Liver | CT | Field of view 369x369 mm 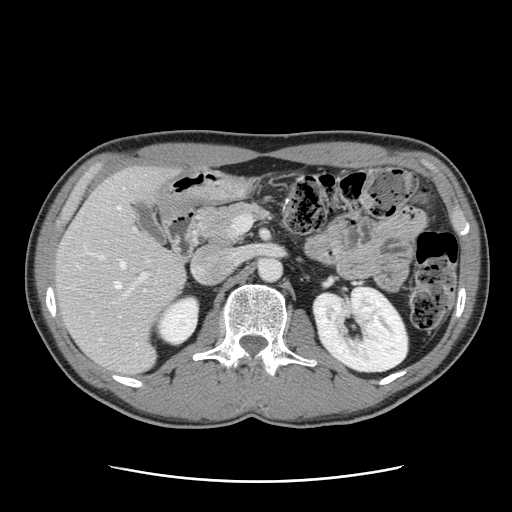 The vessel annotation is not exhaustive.
Hepatic vessel: [120,261,124,267], [95,255,103,258], [114,282,120,288], [134,272,146,285], [117,206,119,208], [133,229,135,230], [123,291,128,296].